Image size 240x240
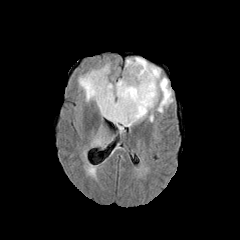
FLAIR magnetic resonance.
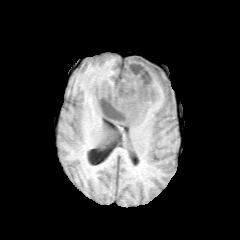
T1-weighted MR image.
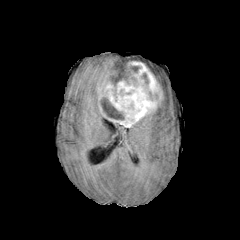
Post-contrast T1-weighted MR image.
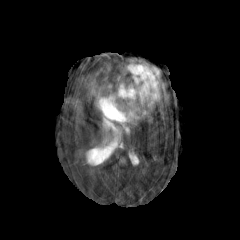
T2-weighted magnetic resonance.
Non-enhancing tumor core: 148, 92, 159, 100; 129, 66, 141, 73; 101, 97, 124, 120; 141, 72, 148, 84.
Edema: 122, 57, 173, 114; 78, 63, 110, 109; 95, 126, 110, 144; 116, 124, 125, 133; 131, 110, 153, 128.
Enhancing tumor: 97, 61, 163, 127.